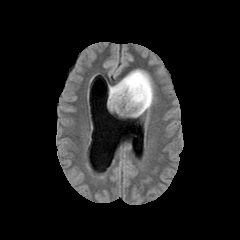
FLAIR magnetic resonance.
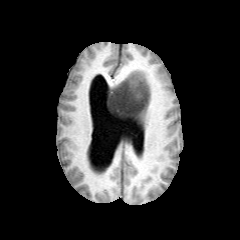
T1-weighted magnetic resonance.
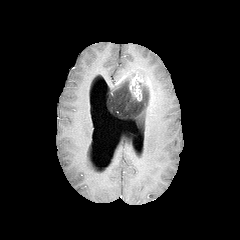
Same slice, post-contrast T1-weighted MRI.
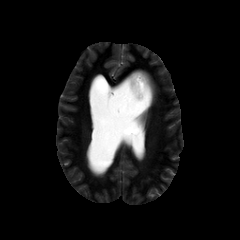
T2-weighted MRI of the same slice.
Image size 240x240
The non-enhancing tumor core lies within (left=107, top=80, right=149, bottom=121). The edema appears at (left=108, top=68, right=160, bottom=116). The enhancing tumor is located at (left=128, top=71, right=152, bottom=101).